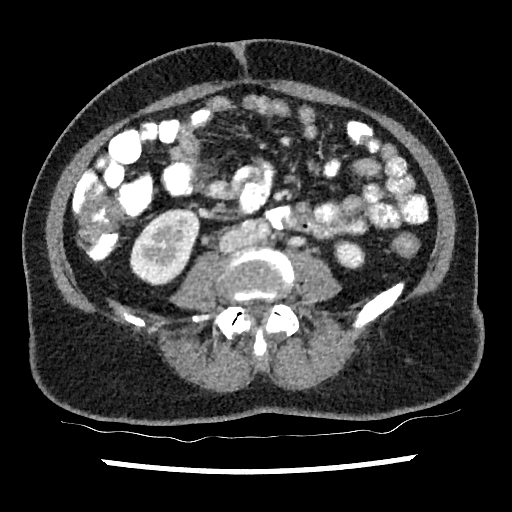

CT image, 512x512

Kidney — (left=338, top=249, right=361, bottom=266), (left=131, top=210, right=198, bottom=283).